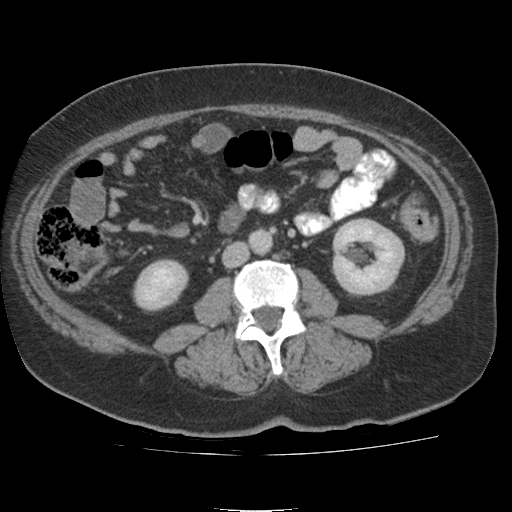
Abdomen. CT slice.

2 kidney regions appear at 338 221 402 293, 137 264 185 307.